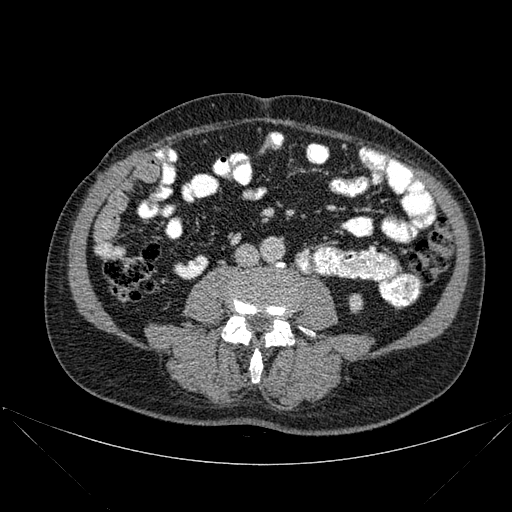 CT scan slice; Abdomen
Annotated regions:
- bone: region(249, 348, 262, 382); region(222, 263, 294, 346)
- kidney: region(350, 295, 361, 310)